240x240
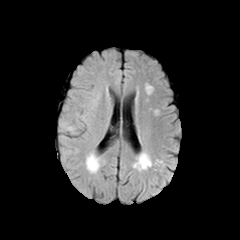
FLAIR MR image.
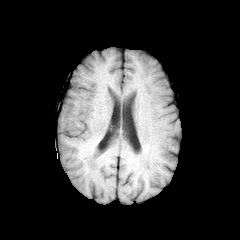
T1-weighted MR image.
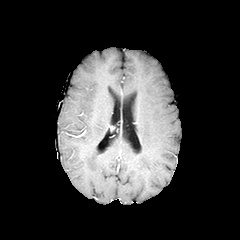
Same slice, post-contrast T1-weighted MR.
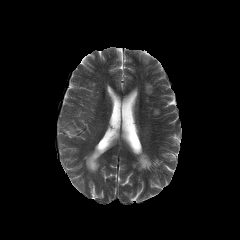
T2-weighted MR image.
Edema: x1=61 y1=123 x2=75 y2=133.